Image size 240x240
FLAIR MR.
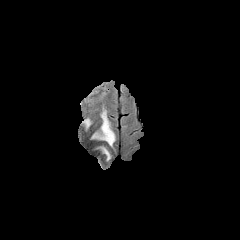
T1-weighted MRI.
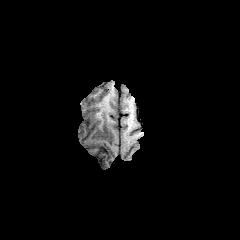
Post-contrast T1-weighted magnetic resonance.
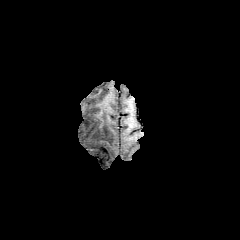
T2-weighted magnetic resonance.
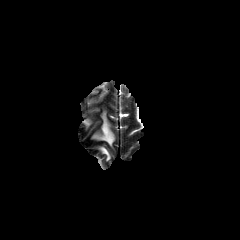
Edema: rect(98, 146, 111, 160); rect(92, 108, 115, 147); rect(82, 118, 91, 128).